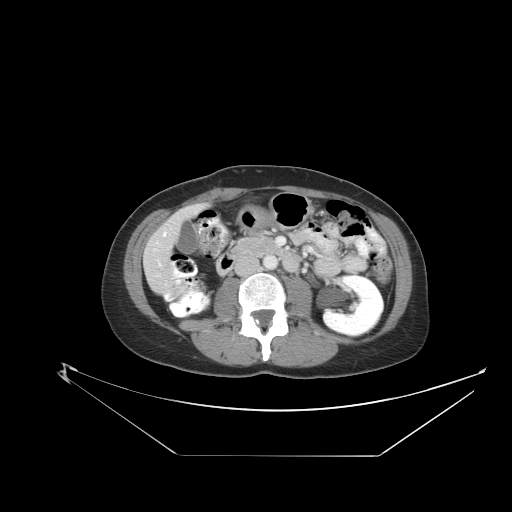 CT slice

The pancreas lies within 234, 237, 289, 257.